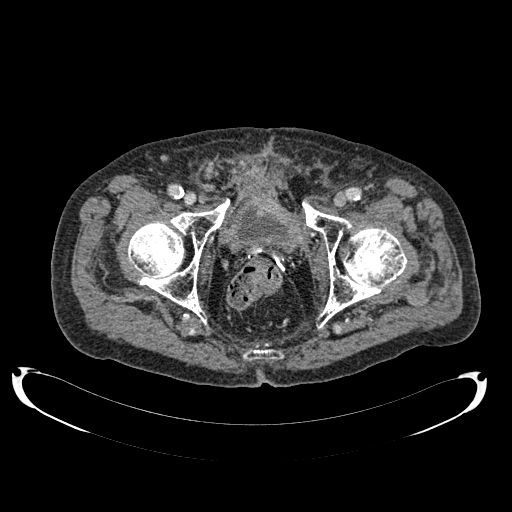 CT slice. <segmentation>
  <urinary_bladder>(238,210,286,240)</urinary_bladder>
</segmentation>